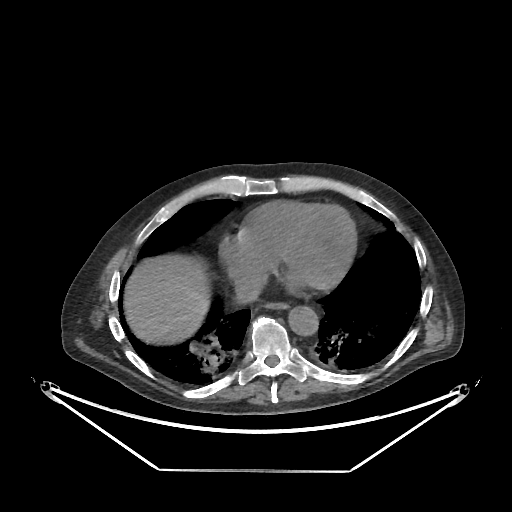 CT scan slice

The liver is at box(124, 256, 209, 343).